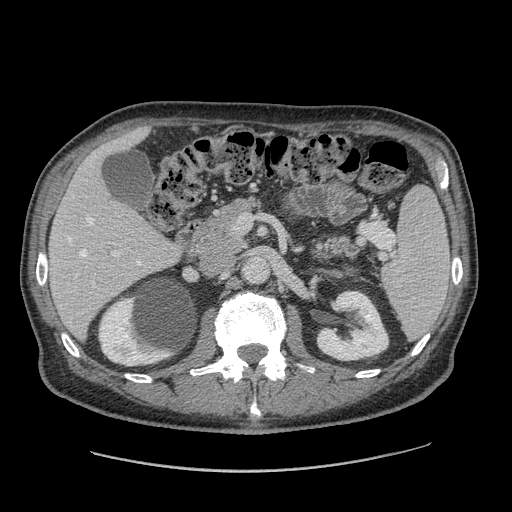

CT slice, Image size 512x512

{
  "pancreas": [
    {"x1": 320, "y1": 237, "x2": 358, "y2": 257},
    {"x1": 205, "y1": 198, "x2": 253, "y2": 254}
  ]
}